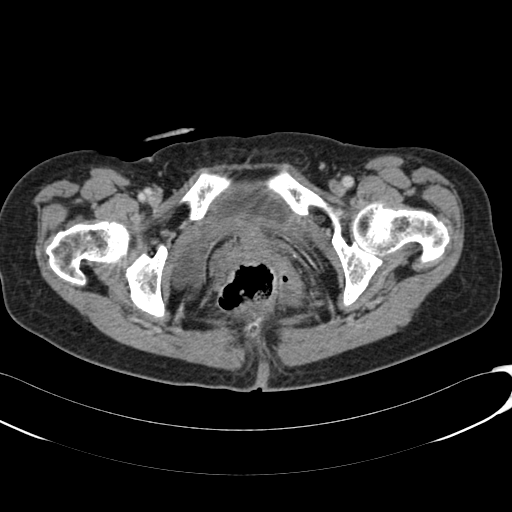 CT scan slice, Lower abdomen
Urinary bladder = x1=168, y1=180, x2=306, y2=298.